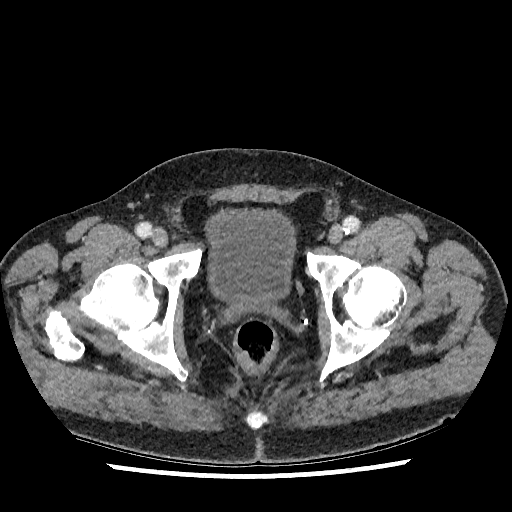

CT. Urinary bladder at (205,208,295,309).